Liver; Computed tomography 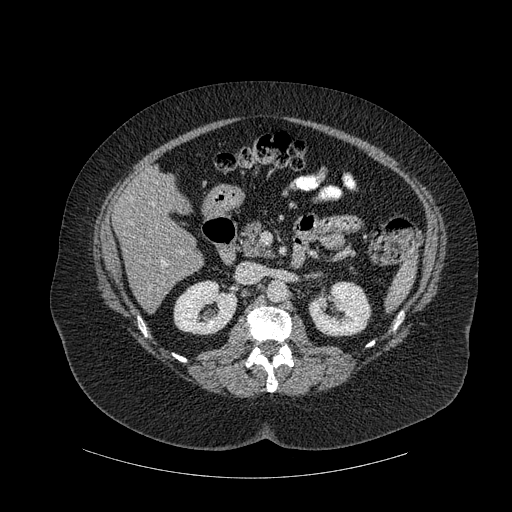

liver:
  - (x1=112, y1=172, x2=204, y2=305)
bone:
  - (x1=246, y1=344, x2=293, y2=391)
  - (x1=247, y1=307, x2=291, y2=342)
  - (x1=173, y1=353, x2=186, y2=361)
  - (x1=394, y1=311, x2=403, y2=329)
  - (x1=138, y1=317, x2=146, y2=336)
kidney:
  - (x1=174, y1=281, x2=236, y2=333)
  - (x1=309, y1=282, x2=370, y2=335)